Brain | Slice index 123
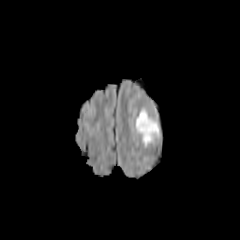
FLAIR MR image.
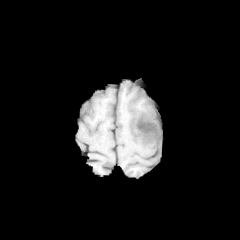
Same slice, T1-weighted MR.
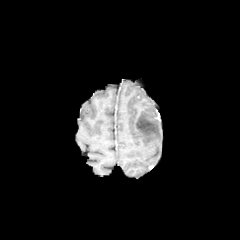
Same slice, post-contrast T1-weighted MR.
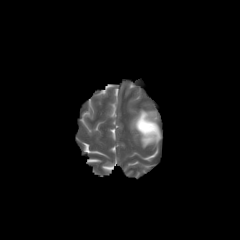
T2-weighted magnetic resonance.
The non-enhancing tumor core appears at region(137, 119, 152, 131). The edema is at region(135, 109, 161, 146).